FLAIR MR image.
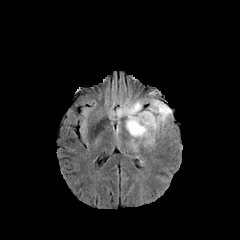
T1-weighted magnetic resonance.
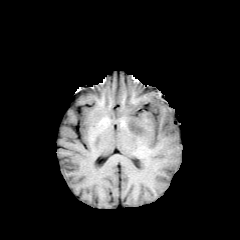
Post-contrast T1-weighted MRI.
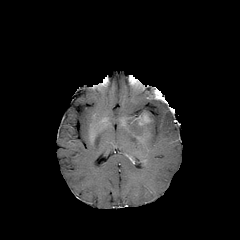
T2-weighted magnetic resonance.
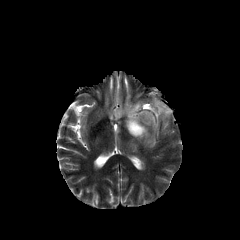
Head
edema: box=[120, 95, 173, 152] | non-enhancing tumor core: box=[132, 115, 146, 128]